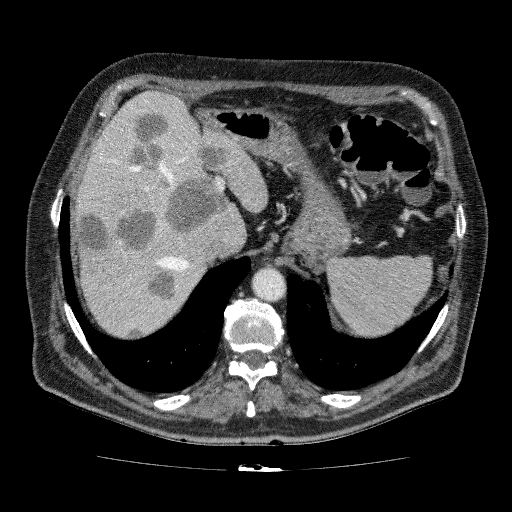 Image size 512x512; Computed tomography
focal liver lesion: box=[157, 140, 232, 236]; box=[125, 109, 171, 164]; box=[145, 269, 177, 302]; box=[140, 167, 157, 172]; box=[77, 204, 158, 262]; box=[121, 326, 145, 337] | liver: box=[78, 90, 268, 338]